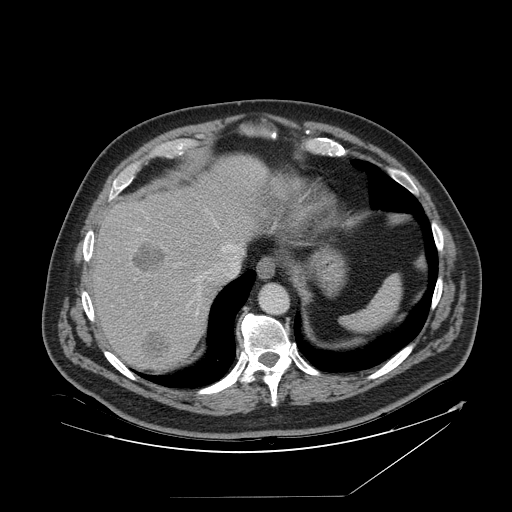 Image size 512x512; CT image
The spleen appears at 341 274 402 331.